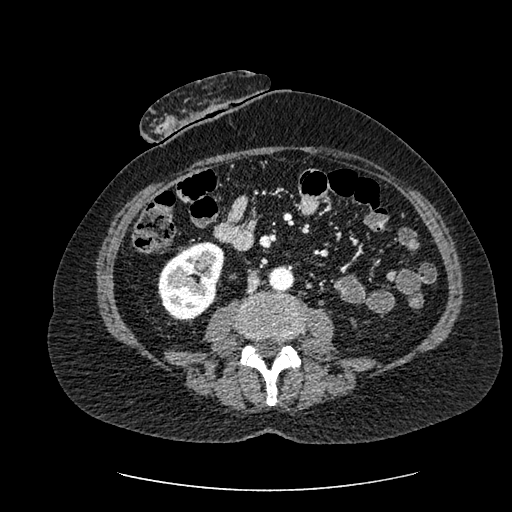

Computed tomography | Image size 512x512 | Abdomen
The kidney is bounded by rect(159, 242, 223, 319).